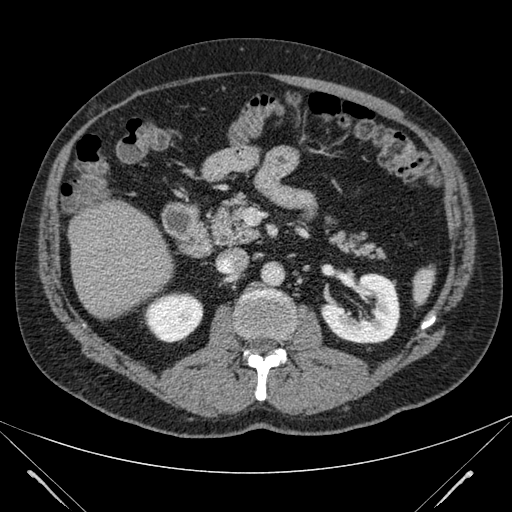 Computed tomography; 512x512 px; Abdomen
Kidney — x1=322, y1=274, x2=398, y2=342; x1=146, y1=295, x2=202, y2=340.
Liver — x1=69, y1=200, x2=173, y2=317.